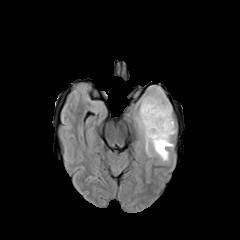
FLAIR MR.
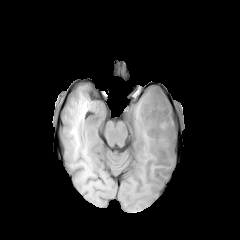
T1-weighted MRI of the same slice.
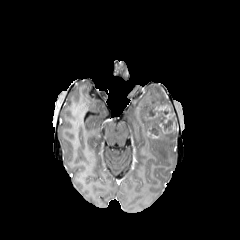
Post-contrast T1-weighted magnetic resonance of the same slice.
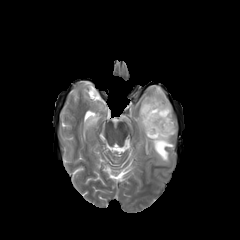
T2-weighted MR image of the same slice.
The non-enhancing tumor core is located at 145:85:177:139. The edema is at 132:85:176:165.